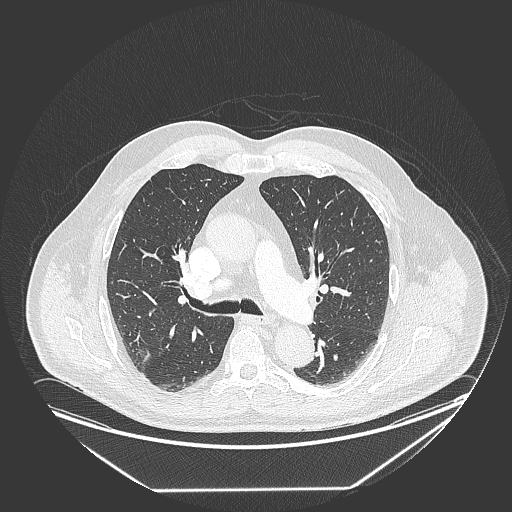

512x512; Lung; Computed tomography

Lung tumor at (138,349,149,363).